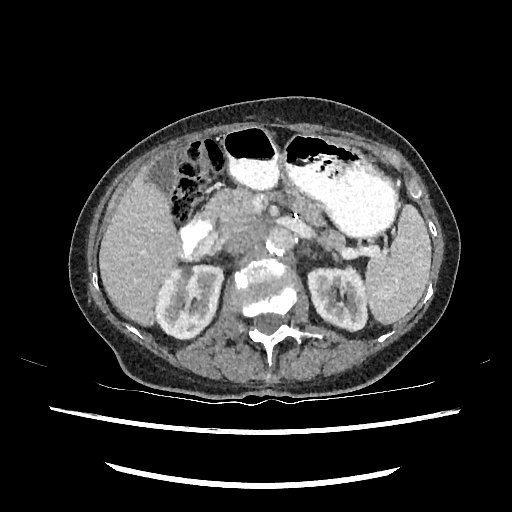
CT image; Abdomen
<segmentation>
  <kidney><bbox>308, 269, 366, 329</bbox>, <bbox>156, 266, 222, 338</bbox></kidney>
  <liver><bbox>100, 169, 179, 324</bbox></liver>
</segmentation>